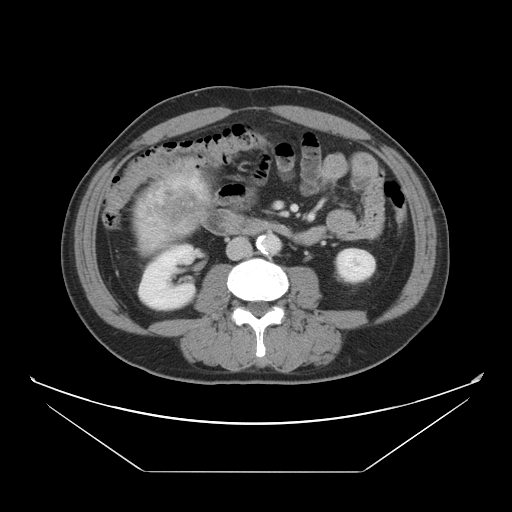

Liver, CT slice, 512x512

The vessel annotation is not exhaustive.
Segmented structures:
- liver tumor: [137, 172, 207, 246]